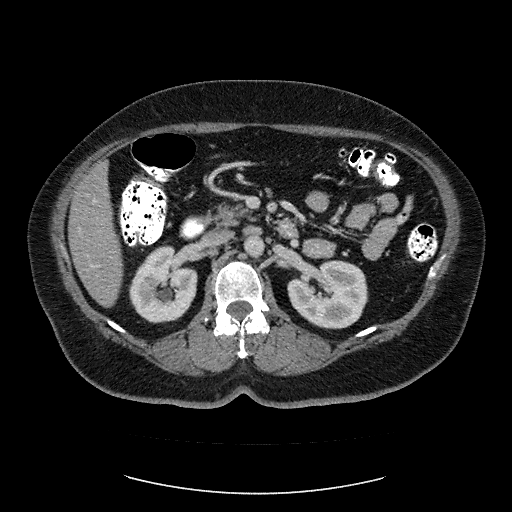 CT slice, Liver
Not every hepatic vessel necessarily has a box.
2 hepatic vessel regions appear at 91, 265, 97, 266; 93, 199, 95, 201.